Slice index 61, Image size 512x512, CT image
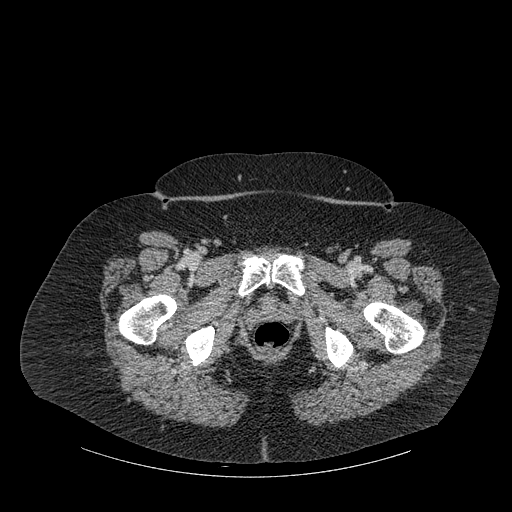
Bone: 238 255 304 295, 363 302 424 353, 185 326 214 365, 119 294 176 344, 325 327 352 367.